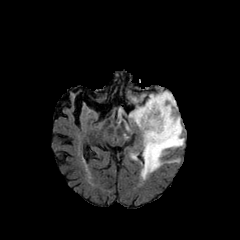
FLAIR magnetic resonance.
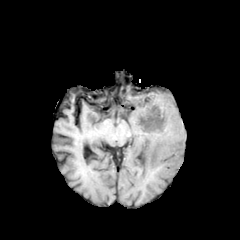
T1-weighted MR image.
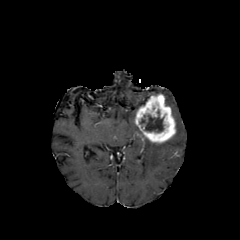
Same slice, post-contrast T1-weighted MR.
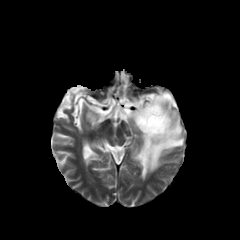
T2-weighted MR image of the same slice.
240x240
Enhancing tumor = 135, 93, 175, 142.
Edema = 139, 90, 184, 180; 130, 150, 140, 161; 117, 107, 136, 133; 130, 94, 146, 108.
Non-enhancing tumor core = 145, 116, 163, 131.